Computed tomography | Slice index 112 | Image size 512x512 | Field of view 398x398 mm

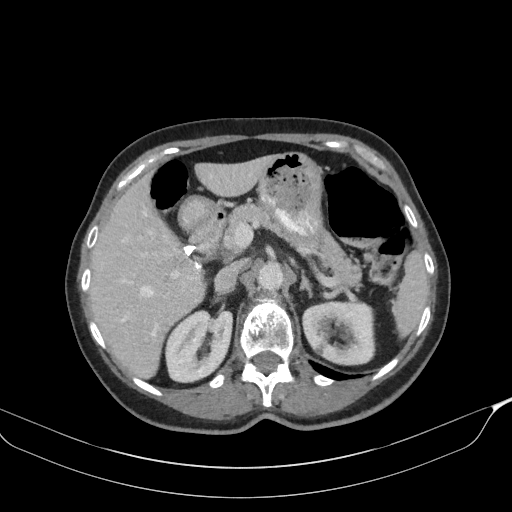 The pancreatic tumor appears at bbox=[350, 266, 362, 285]. 2 pancreas regions appear at bbox=[305, 235, 356, 287]; bbox=[225, 205, 275, 247].